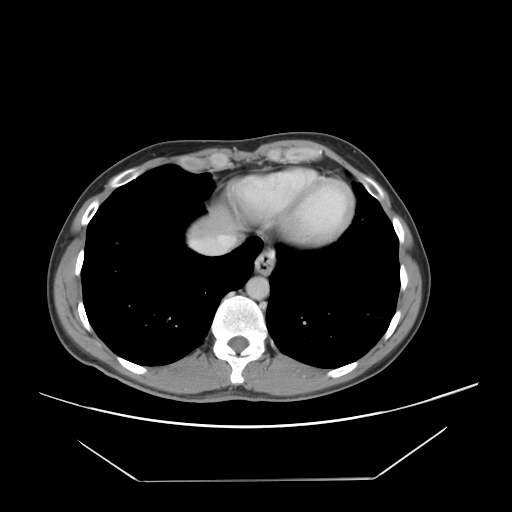
Computed tomography, 512x512, Abdomen
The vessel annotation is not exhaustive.
Hepatic vessel: bounding box box(216, 236, 234, 247).